CT image | Image size 512x512

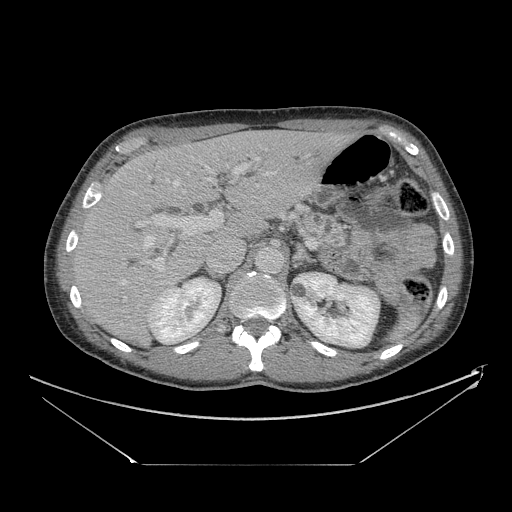
{
  "pancreas": [
    "box=[301, 207, 349, 250]"
  ]
}